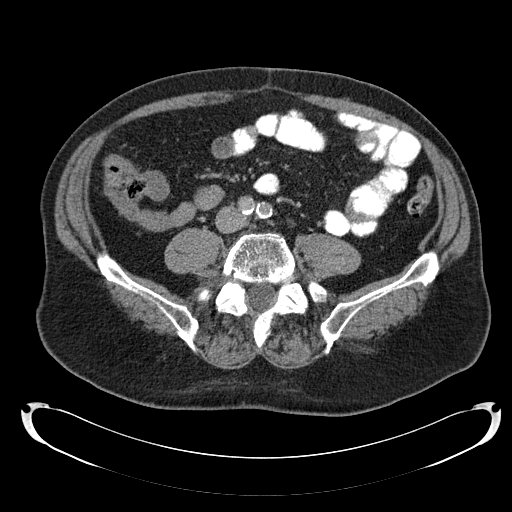
CT image.
colon_tumor:
  - {"x1": 105, "y1": 154, "x2": 134, "y2": 174}